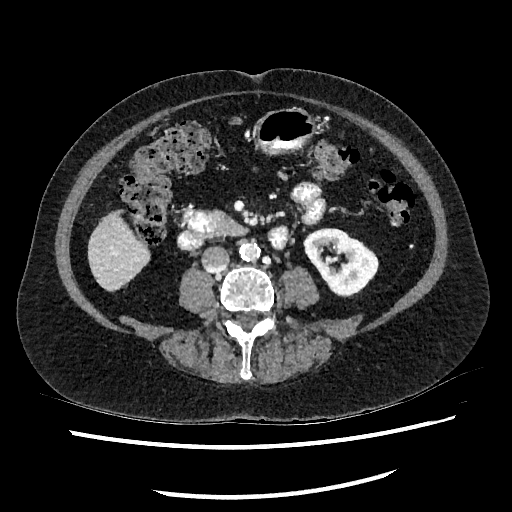
Image size 512x512. CT scan slice. <segmentation>
  <kidney>[304,224,377,294]</kidney>
  <liver>[89,213,148,290]</liver>
</segmentation>